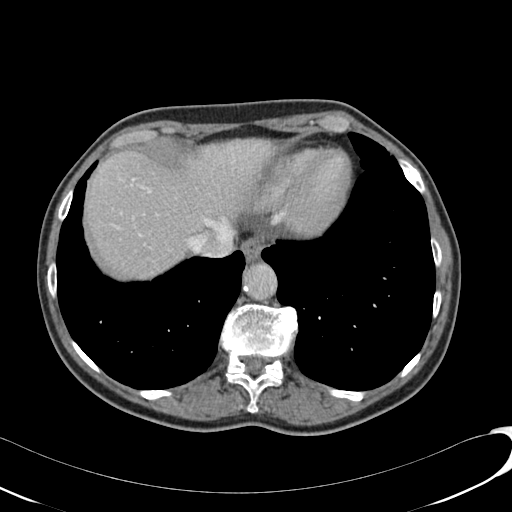 CT; Image size 512x512
Liver: [x1=85, y1=139, x2=277, y2=278].